CT scan slice; Image width 365 mm

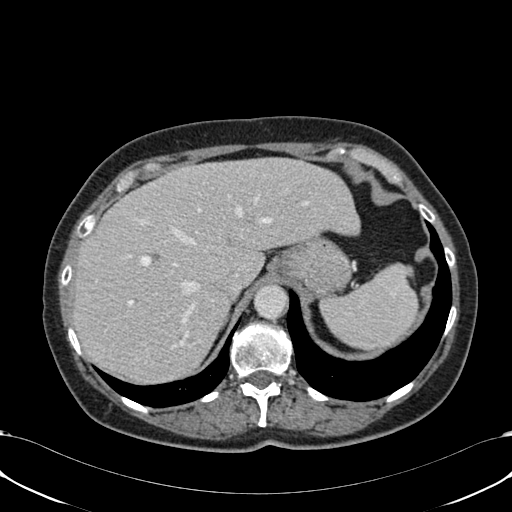

The liver is at 73,158,358,380.